240x240 px; Head
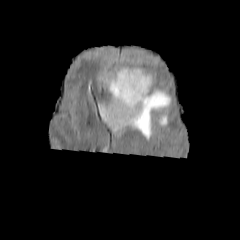
FLAIR MRI.
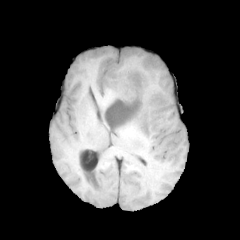
Same slice, T1-weighted magnetic resonance.
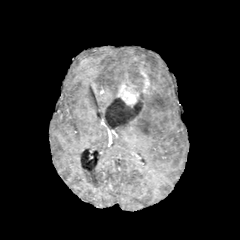
Same slice, post-contrast T1-weighted MRI.
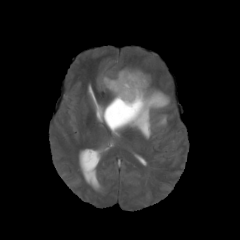
T2-weighted magnetic resonance.
2 enhancing tumor regions are bounded by region(116, 83, 140, 106); region(142, 78, 150, 92). 2 non-enhancing tumor core regions are bounded by region(104, 97, 142, 128); region(122, 68, 145, 100). 3 edema regions are located at region(157, 117, 166, 124); region(104, 67, 130, 98); region(111, 74, 170, 137).